FLAIR magnetic resonance.
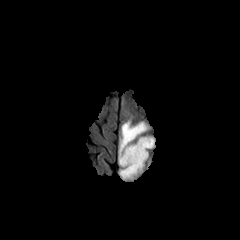
T1-weighted MR.
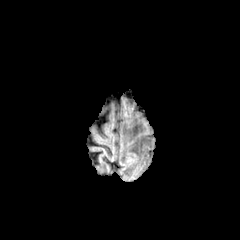
Post-contrast T1-weighted MR.
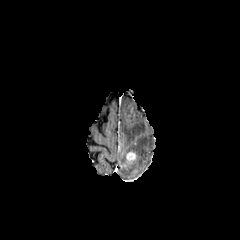
T2-weighted magnetic resonance.
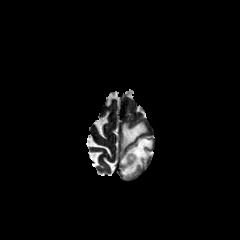
Head
enhancing tumor: (x1=126, y1=152, x2=135, y2=162) | edema: (x1=118, y1=120, x2=154, y2=180)